Slice 91 of 168. CT scan slice. Field of view 478x478 mm. 512x512.
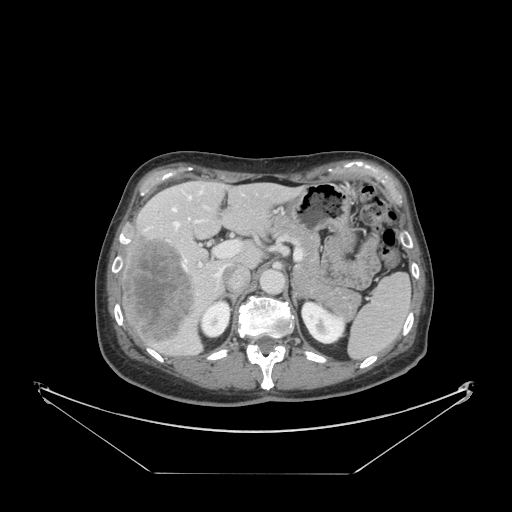 Spleen — x1=349 y1=275 x2=410 y2=357.